CT image. Slice 44 of 99. Image size 512x512. Field of view 388 mm wide, 2.50 mm slice spacing.
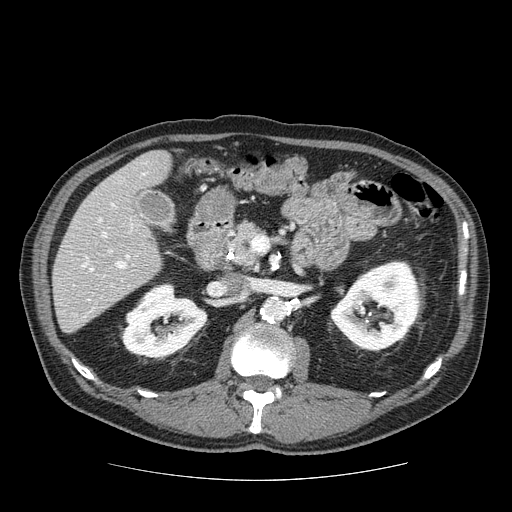

The pancreas is bounded by box=[228, 221, 263, 270].